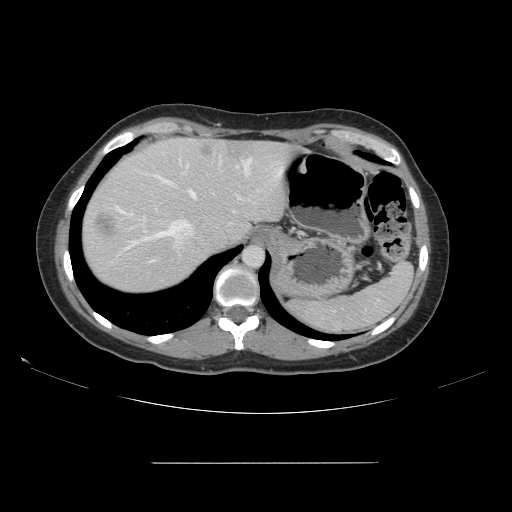 Abdomen | Computed tomography

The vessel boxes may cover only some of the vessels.
13 hepatic vessel regions appear at (218, 158, 221, 165), (154, 206, 156, 210), (236, 195, 246, 199), (233, 211, 235, 212), (129, 227, 134, 228), (148, 259, 154, 261), (179, 160, 180, 163), (242, 158, 250, 174), (183, 163, 188, 173), (189, 190, 195, 197), (140, 217, 192, 248), (115, 206, 131, 216), (125, 241, 137, 249). 2 liver tumor regions are located at (95, 215, 114, 236), (202, 146, 212, 156).